Image size 240x240. Slice index 79. Brain.
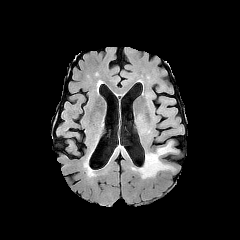
FLAIR MR.
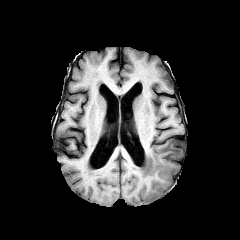
T1-weighted MRI.
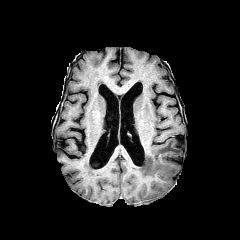
Post-contrast T1-weighted MR of the same slice.
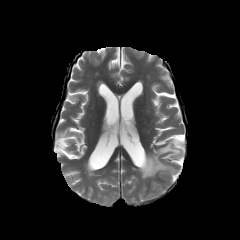
Same slice, T2-weighted MRI.
Edema = (131,141,178,178).